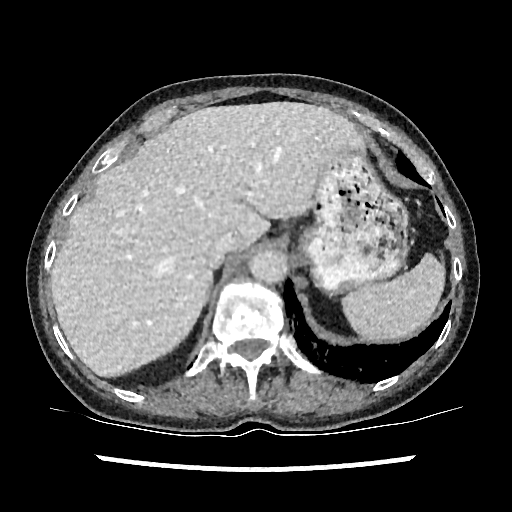

CT scan slice

<segmentation>
  <liver>[53, 103, 364, 374]</liver>
</segmentation>